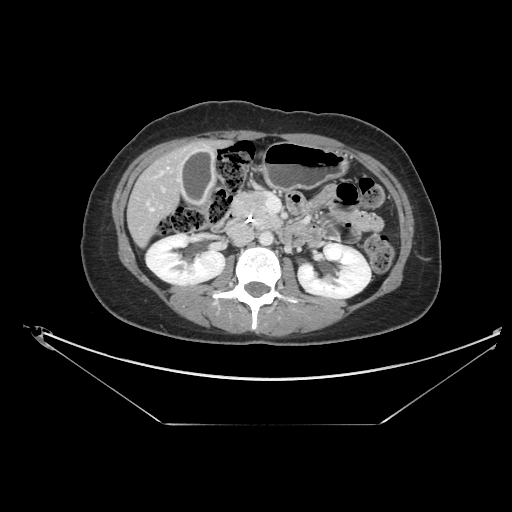

CT image
The pancreatic tumor is at l=250, t=196, r=265, b=213. The pancreas is bounded by l=232, t=192, r=280, b=228.